Field of view 350x350 mm. CT.
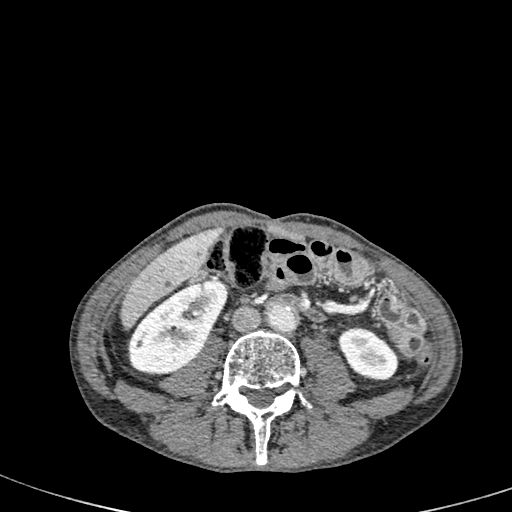
Kidney: 129, 280, 227, 373; 339, 329, 397, 378.
Liver: 122, 227, 222, 328.